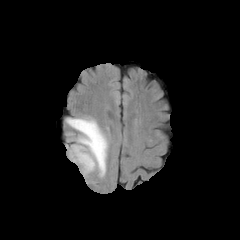
FLAIR MRI.
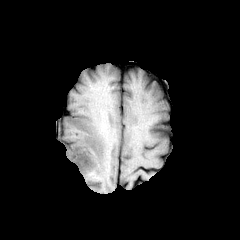
T1-weighted MRI.
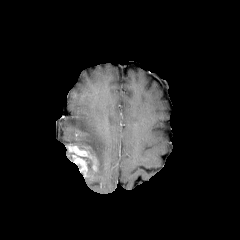
Post-contrast T1-weighted MR image.
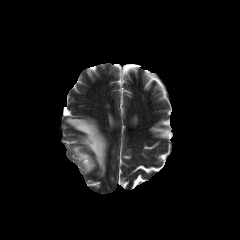
T2-weighted magnetic resonance.
<segmentation>
  <enhancing_tumor>box(67, 144, 95, 175)</enhancing_tumor>
  <edema>box(66, 118, 107, 175)</edema>
</segmentation>